CT. Slice 474/986.
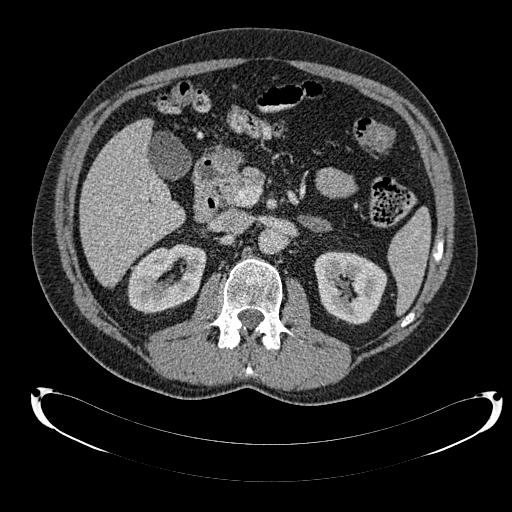

2 kidney regions are located at rect(315, 252, 386, 323); rect(129, 245, 205, 312). The liver is located at rect(79, 120, 184, 286).